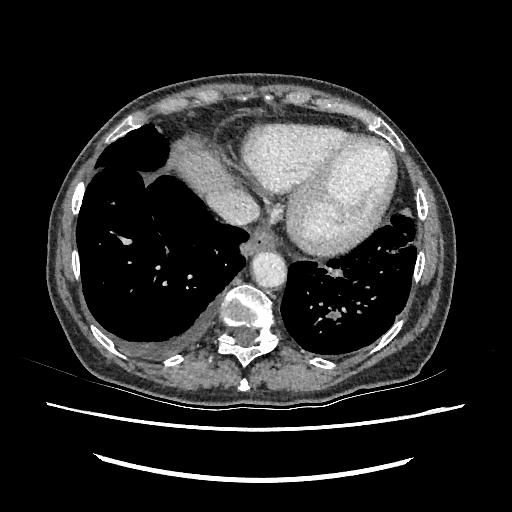 Abdomen, Computed tomography, Image size 512x512
<segmentation>
  <liver>l=179, t=152, r=233, b=193</liver>
</segmentation>